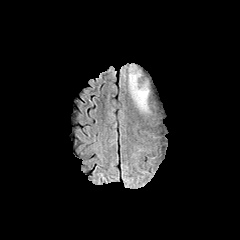
FLAIR magnetic resonance.
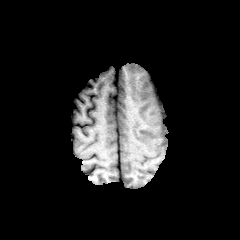
Same slice, T1-weighted magnetic resonance.
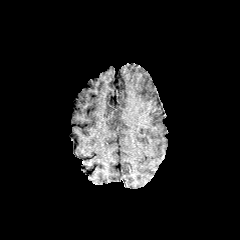
Post-contrast T1-weighted MR image.
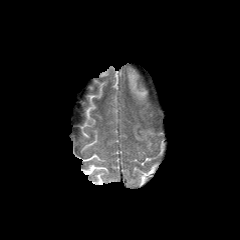
T2-weighted MR image of the same slice.
Image size 240x240, Head
{"edema": ["128 74 135 84", "135 89 147 100"]}